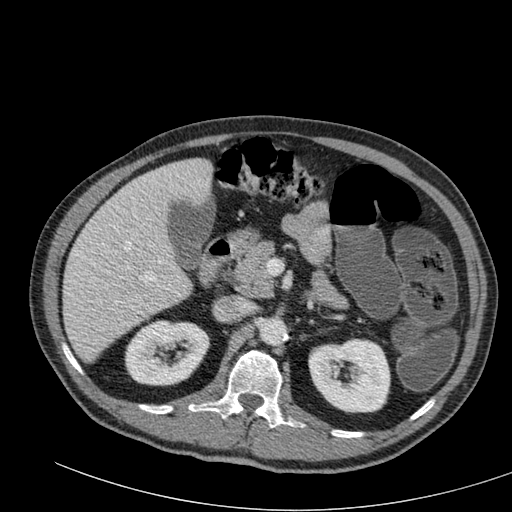 CT image, 512x512

The liver lies within 63:159:212:360. 2 kidney regions are located at 126:321:208:384, 309:339:389:411.